CT slice; Abdomen; 512x512 px

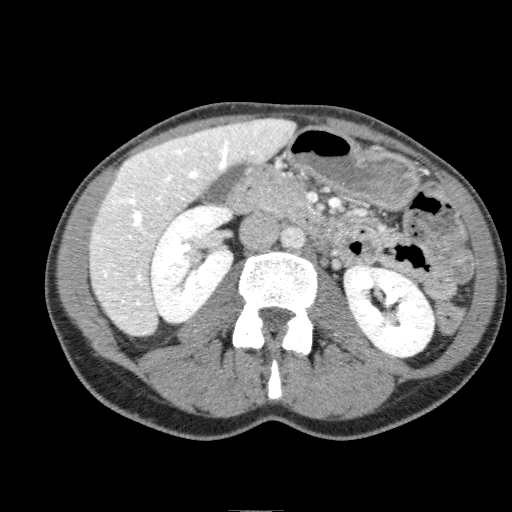
Segmented structures:
• liver: [89,117,296,335]
• kidney: [151,206,232,322], [345,266,433,356]